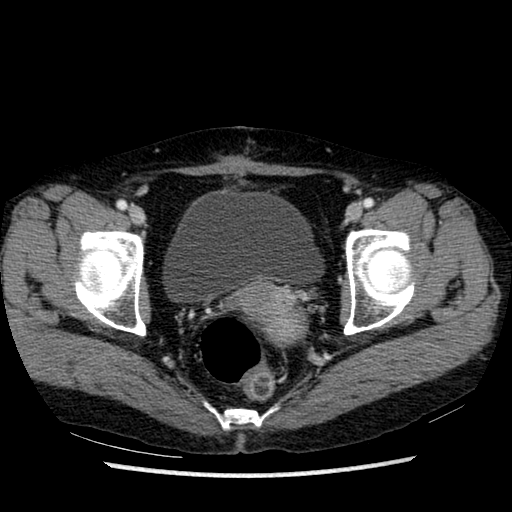 Pelvis; CT
<segmentation>
  <urinary_bladder>162,191,324,303</urinary_bladder>
</segmentation>